512x512 px. Slice 14/168. CT image. Abdomen.
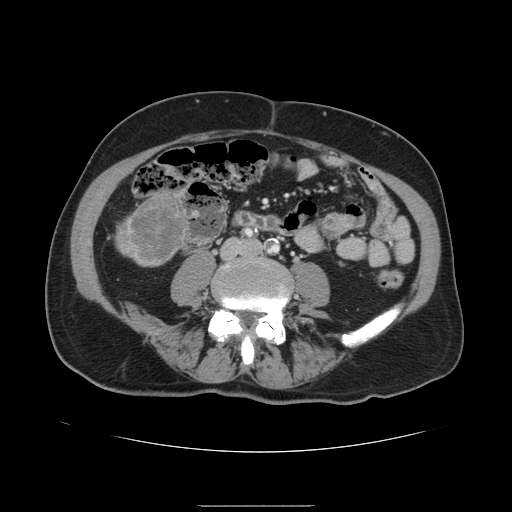
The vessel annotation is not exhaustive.
Segmented structures:
* liver tumor: <box>121,194,186,262</box>